Slice 16/466, CT

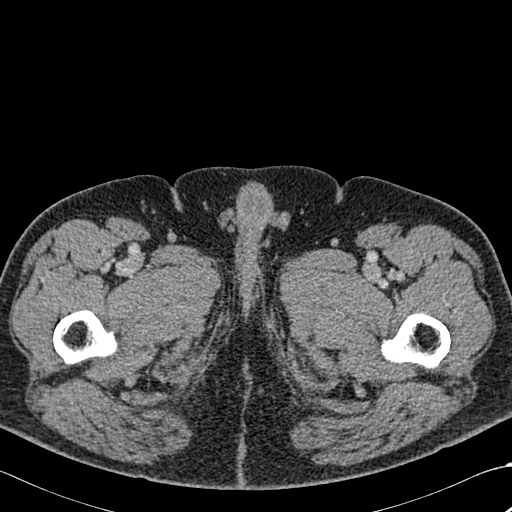
Bone: bounding box (left=53, top=310, right=116, bottom=363), (left=382, top=313, right=450, bottom=367).